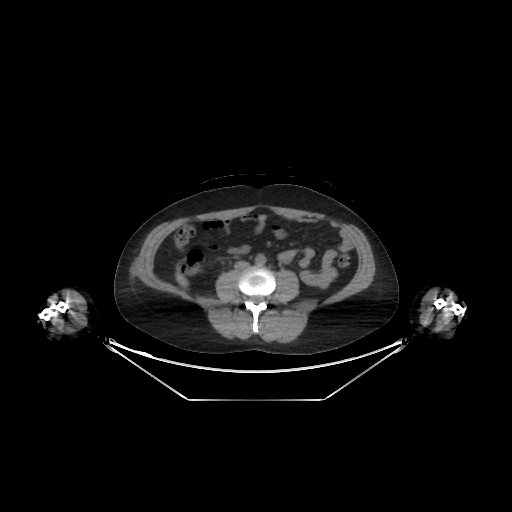

Liver; Computed tomography

• liver: l=176, t=271, r=187, b=288